FLAIR MR.
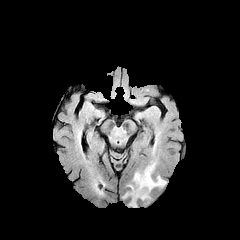
T1-weighted MRI.
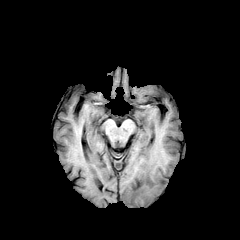
Post-contrast T1-weighted MR.
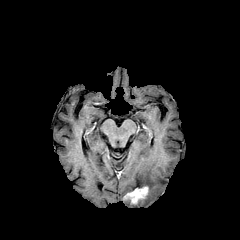
T2-weighted MRI.
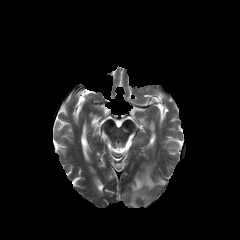
Brain
The enhancing tumor lies within <box>123,186,148,204</box>. The edema is bounded by <box>134,161,166,191</box>.